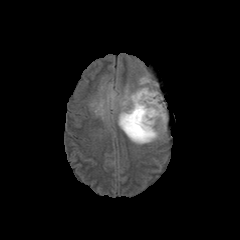
FLAIR MR image.
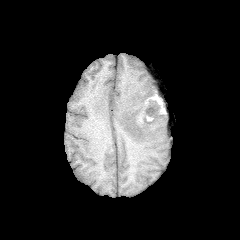
T1-weighted MR image of the same slice.
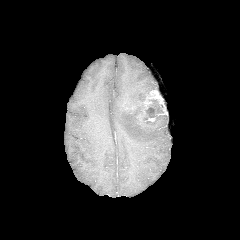
Post-contrast T1-weighted MR image of the same slice.
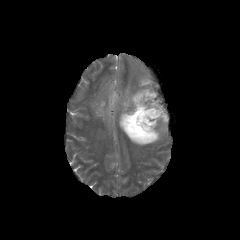
Same slice, T2-weighted MR image.
240x240 px.
Enhancing tumor: region(148, 90, 159, 100).
Non-enhancing tumor core: region(128, 92, 166, 135).
Edema: region(96, 78, 167, 145).